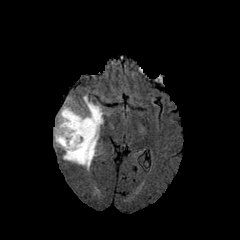
FLAIR MR image.
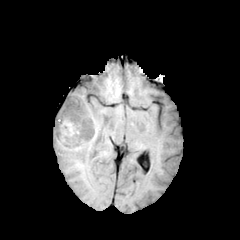
Same slice, T1-weighted MR image.
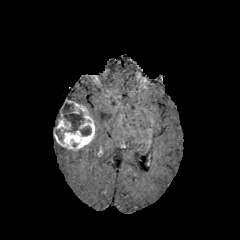
Post-contrast T1-weighted magnetic resonance.
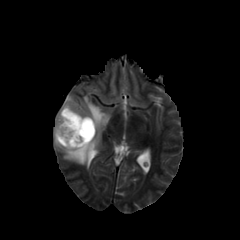
Same slice, T2-weighted MRI.
Head
Segmented structures:
- edema: left=53, top=95, right=111, bottom=172
- enhancing tumor: left=53, top=98, right=94, bottom=150
- non-enhancing tumor core: left=55, top=129, right=64, bottom=141; left=62, top=103, right=91, bottom=136